FLAIR MR.
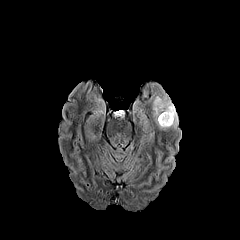
T1-weighted MR image.
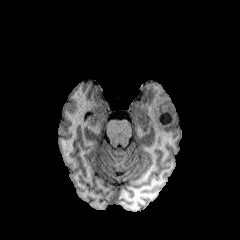
Post-contrast T1-weighted MRI.
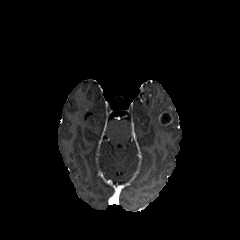
T2-weighted MR image.
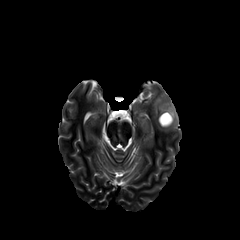
240x240 px
Edema: [x1=133, y1=103, x2=152, y2=137], [x1=146, y1=84, x2=181, y2=133].
Enhancing tumor: [x1=158, y1=111, x2=172, y2=126].
Non-enhancing tumor core: [x1=160, y1=113, x2=170, y2=123].